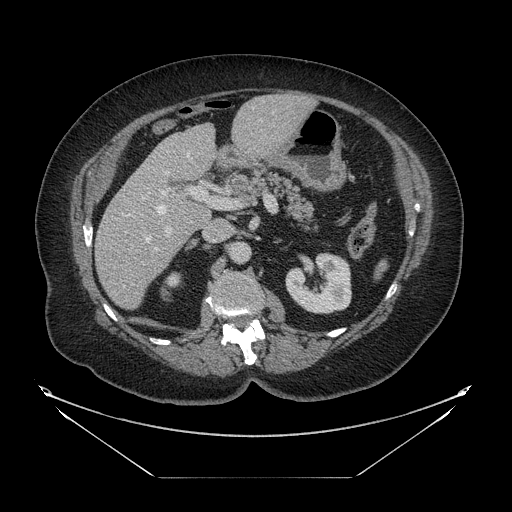
512x512 px, CT slice

Segmented structures:
• pancreas: 251 167 313 227